FLAIR MR.
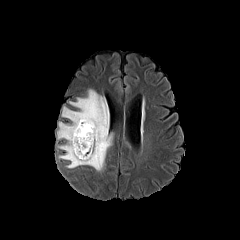
T1-weighted MRI.
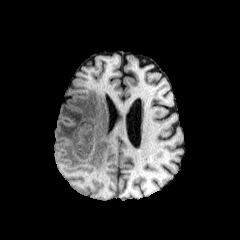
Post-contrast T1-weighted MR image.
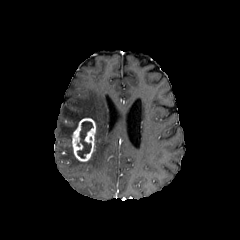
T2-weighted MR.
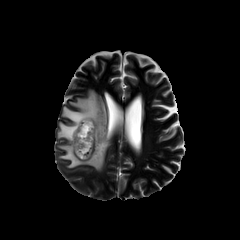
* non-enhancing tumor core: bbox=[77, 121, 93, 158]
* enhancing tumor: bbox=[70, 118, 97, 162]
* edema: bbox=[57, 90, 113, 172]